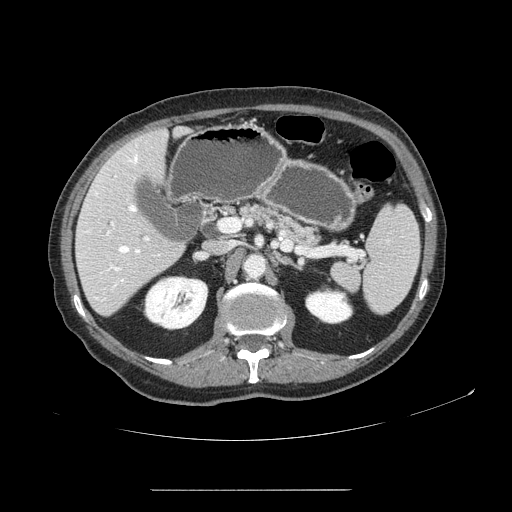
Image size 512x512; Abdomen; CT image

Pancreas = (236, 201, 322, 249).